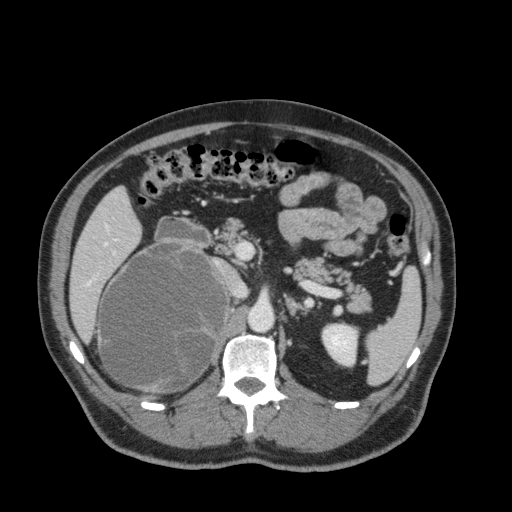

CT scan slice, 512x512 px

kidney:
  - (322, 324, 356, 365)
liver:
  - (71, 188, 140, 341)